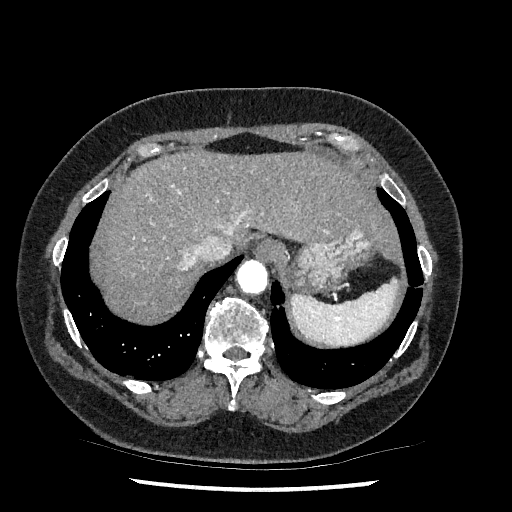
Image size 512x512, CT slice

Liver — x1=96 y1=151 x2=398 y2=321.